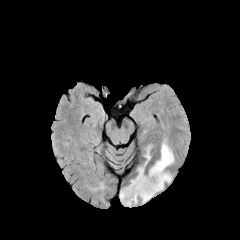
FLAIR MR.
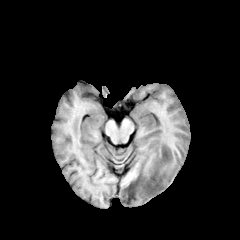
T1-weighted MRI.
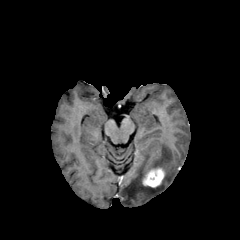
Post-contrast T1-weighted MR of the same slice.
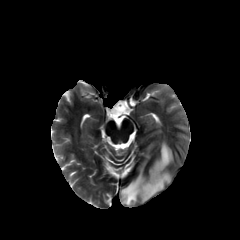
T2-weighted magnetic resonance of the same slice.
Brain
* enhancing tumor: left=142, top=166, right=165, bottom=187
* edema: left=149, top=142, right=173, bottom=170; left=120, top=146, right=172, bottom=204